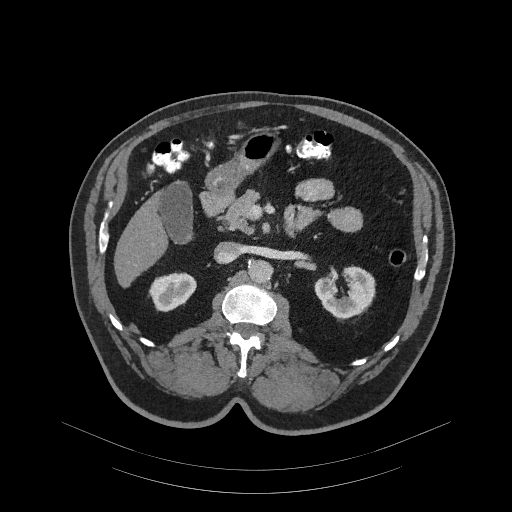
CT slice
The pancreas is bounded by <bbox>225, 190, 258, 232</bbox>.